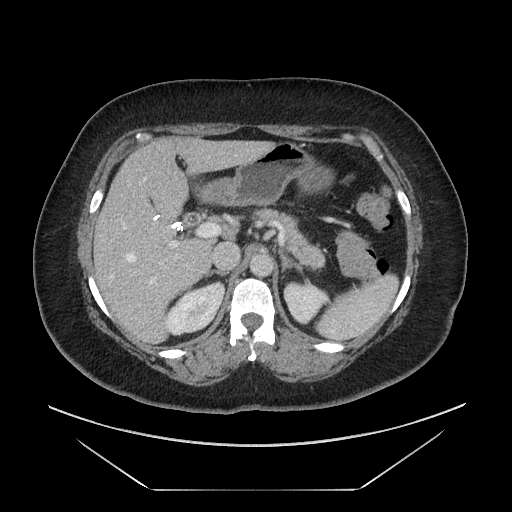 CT slice. The pancreas is bounded by [257, 210, 323, 266].